Abdomen. CT. 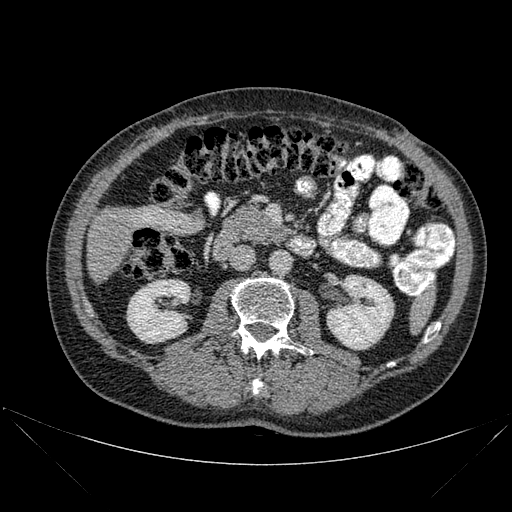 <segmentation>
  <bone>bbox(231, 278, 312, 358); bbox(424, 323, 440, 342); bbox(252, 379, 262, 393)</bone>
  <liver>bbox(87, 208, 132, 283)</liver>
  <kidney>bbox(127, 280, 190, 342); bbox(327, 275, 393, 349)</kidney>
</segmentation>